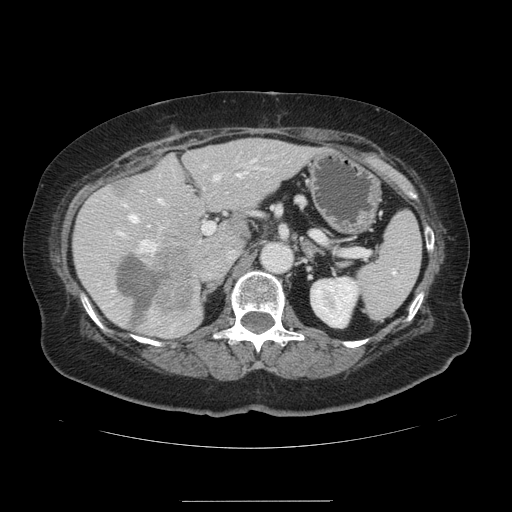

CT slice. 512x512 px. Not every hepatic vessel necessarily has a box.
Annotated regions:
- hepatic vessel: [201, 220, 214, 233], [237, 171, 245, 177], [129, 215, 138, 221], [118, 232, 123, 234], [250, 159, 264, 169], [213, 174, 219, 179], [135, 240, 156, 252], [158, 198, 162, 203]
- liver tumor: [118, 247, 194, 323], [112, 182, 139, 197]